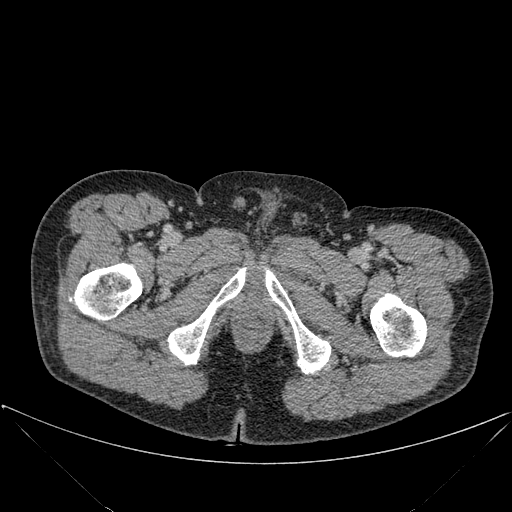 CT. Bone: bounding box 265:270:330:373, 370:293:426:356, 70:263:142:319, 168:267:245:364.